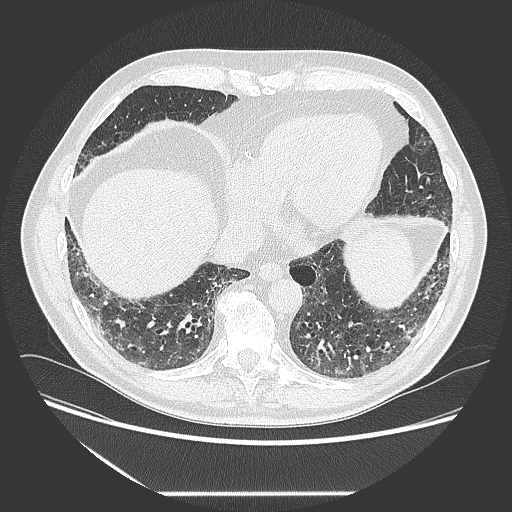

Lung, Computed tomography
Lung tumor — x1=338, y1=217, x2=363, y2=241.